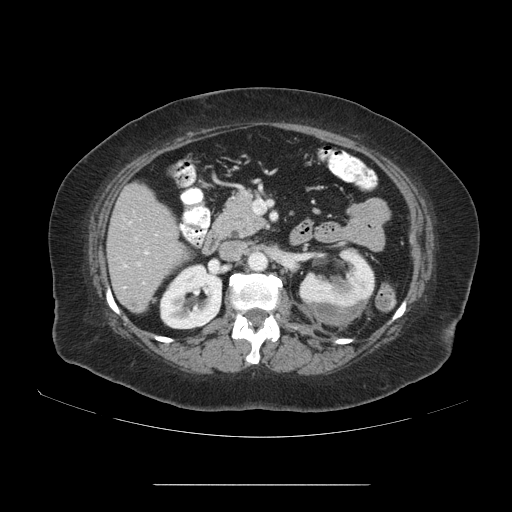

CT image; 512x512
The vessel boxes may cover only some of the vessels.
hepatic vessel: (144,252,146,253), (137,263,138,265)